FLAIR MR image.
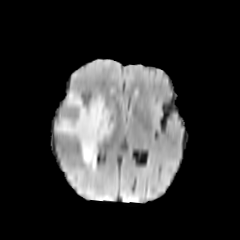
T1-weighted MRI.
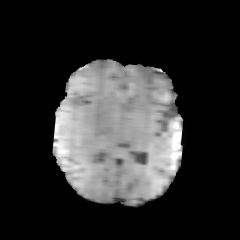
Post-contrast T1-weighted MRI.
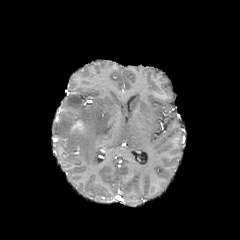
T2-weighted MR.
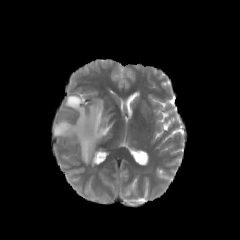
240x240.
The edema lies within 55 92 114 167. The enhancing tumor is located at 69 119 83 133.